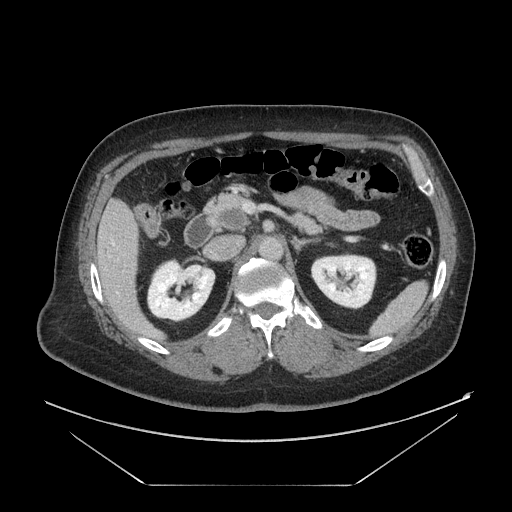 CT scan slice

The pancreatic tumor is bounded by box(218, 207, 244, 227). 2 pancreas regions are located at box(289, 213, 325, 236); box(206, 194, 248, 229).